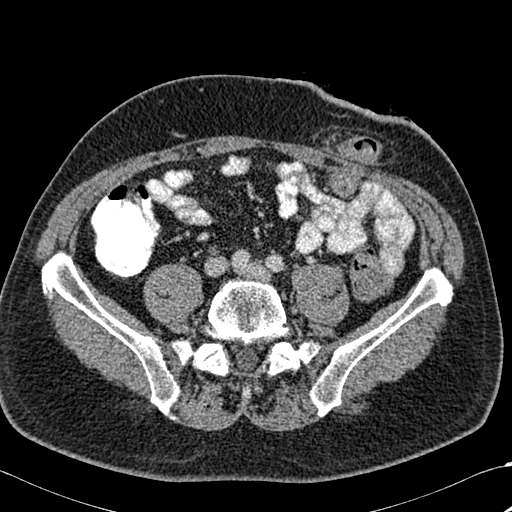
CT scan slice

4 bone regions are located at 310 268 452 416, 268 341 319 375, 42 253 180 414, 172 280 289 375.